512x512 | CT scan slice | Image width 335 mm
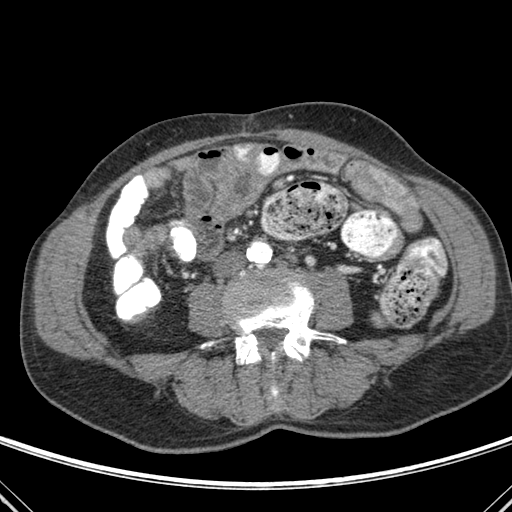 Bone: [270,382,279,401], [227,272,344,364].